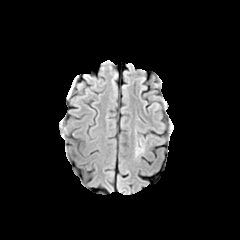
FLAIR MR image.
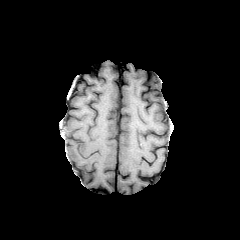
T1-weighted magnetic resonance of the same slice.
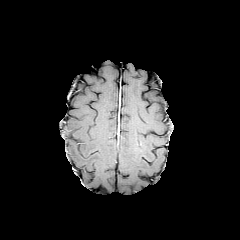
Post-contrast T1-weighted magnetic resonance of the same slice.
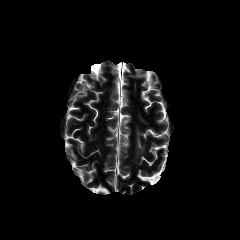
T2-weighted magnetic resonance.
Head.
The edema is at box=[135, 140, 143, 155].